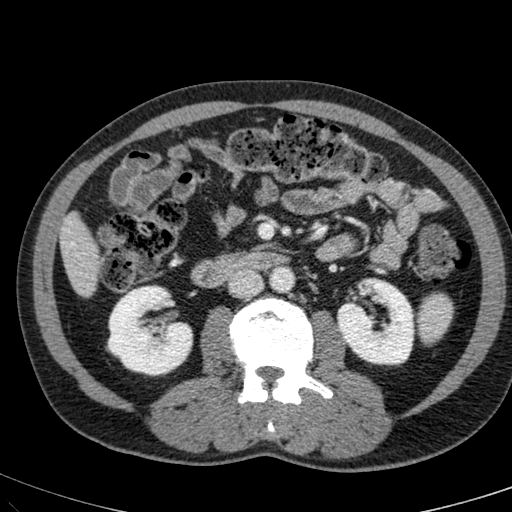

Computed tomography

Annotated regions:
• kidney: 338,280,412,362; 109,287,191,373
• liver: 60,214,97,294